FLAIR magnetic resonance.
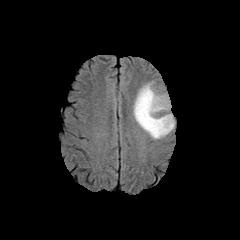
T1-weighted MR image.
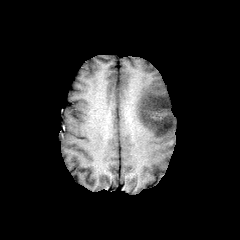
Post-contrast T1-weighted MRI.
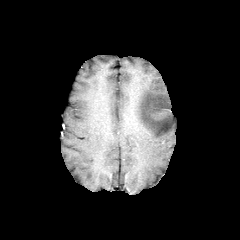
T2-weighted magnetic resonance.
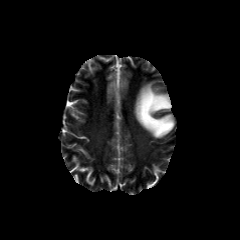
Brain
Edema — box=[133, 81, 175, 140].